CT slice; Chest; Image width 500 mm

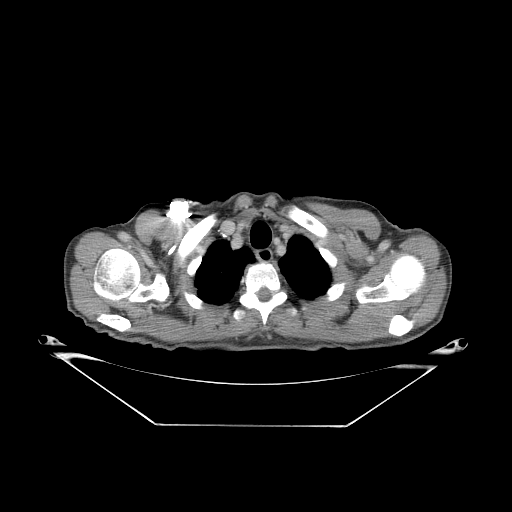 Bone: bbox(94, 249, 168, 301); bbox(328, 283, 344, 299); bbox(240, 263, 286, 323); bbox(165, 201, 215, 274); bbox(98, 314, 130, 331); bbox(185, 293, 201, 308); bbox(356, 255, 423, 302); bbox(289, 207, 336, 266); bbox(389, 315, 413, 335); bbox(234, 311, 243, 318).
Lung: bbox(278, 235, 331, 299); bbox(194, 239, 254, 304).